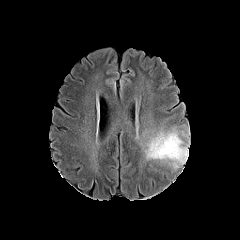
FLAIR MR.
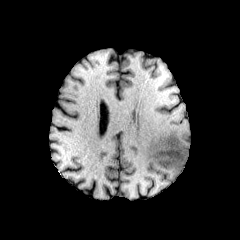
T1-weighted MR.
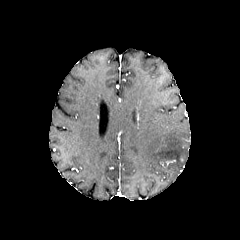
Post-contrast T1-weighted magnetic resonance.
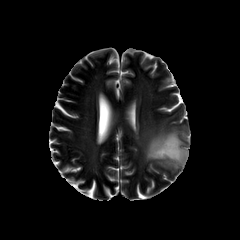
T2-weighted MRI of the same slice.
Head.
The edema appears at 146:132:189:167.